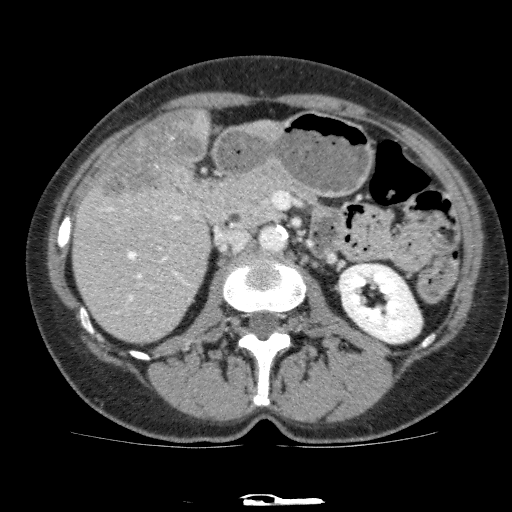
Image size 512x512. Computed tomography.
<segmentation>
  <kidney>340 264 421 342</kidney>
  <liver>179 161 200 170, 246 120 281 133, 196 109 210 146, 72 173 211 343</liver>
  <focal_liver_lesion>97 110 207 198</focal_liver_lesion>
</segmentation>